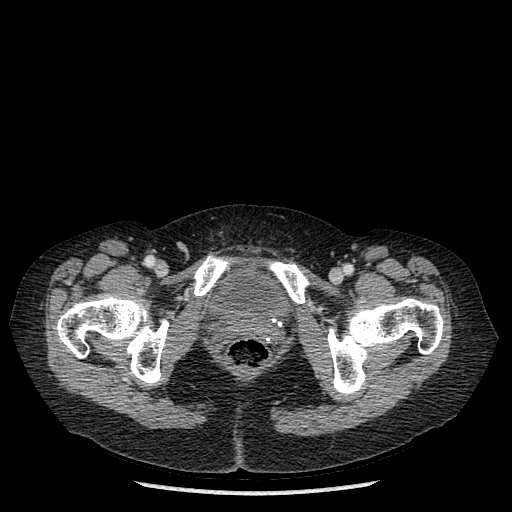

CT scan slice, Pelvis

{
  "urinary_bladder": [
    "203,261,298,340"
  ],
  "bone": [
    "55,294,168,385",
    "327,298,444,396",
    "194,256,234,295",
    "267,261,309,303"
  ]
}